Abdomen; CT scan slice 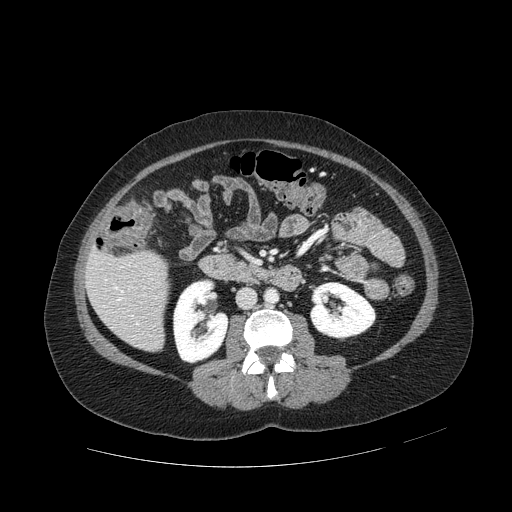

Annotated regions:
* pancreas: [235, 262, 255, 280]